Field of view 344x344 mm. CT scan slice. 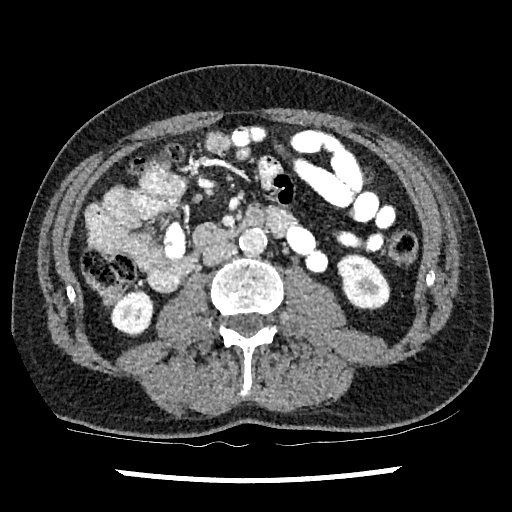
Kidney — <box>112,293,151,332</box>, <box>339,256,388,306</box>.